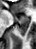

MRI slice. The posterior hippocampus is at box(17, 23, 28, 35). The anterior hippocampus is located at box(14, 15, 28, 22).